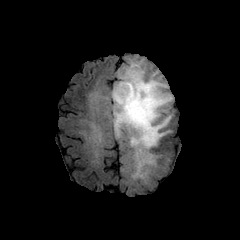
FLAIR MR.
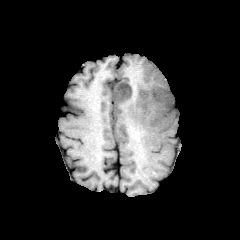
Same slice, T1-weighted magnetic resonance.
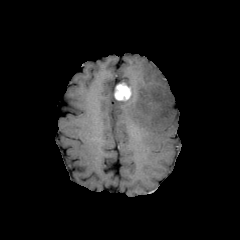
Same slice, post-contrast T1-weighted MRI.
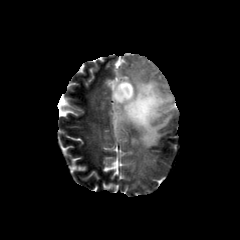
Same slice, T2-weighted MR image.
Head
The enhancing tumor is located at (114,82,132,100). The edema is located at (109,60,173,170). 3 non-enhancing tumor core regions are bounded by (113,100,121,119), (123,122,139,138), (114,71,169,119).